CT scan slice
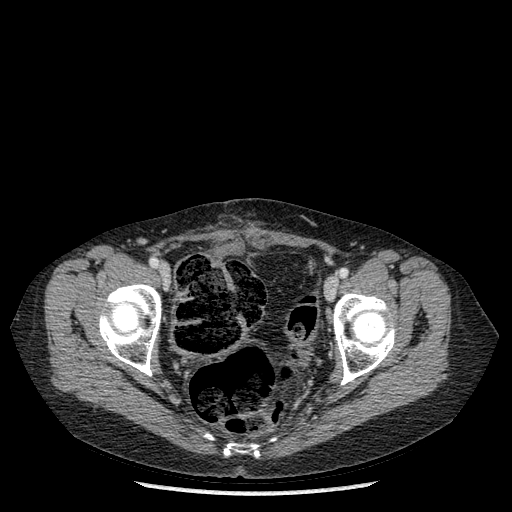
bone:
  - region(223, 442, 259, 457)
  - region(98, 283, 161, 376)
  - region(204, 433, 213, 440)
  - region(333, 291, 395, 384)